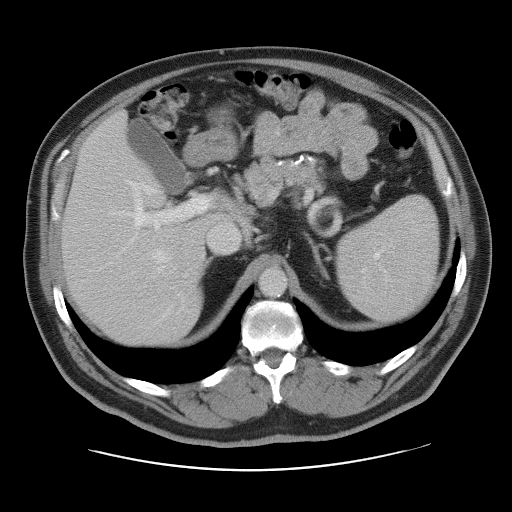 CT image, 512x512 px
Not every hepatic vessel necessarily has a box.
4 hepatic vessel regions appear at region(208, 226, 238, 251); region(124, 230, 128, 231); region(110, 181, 209, 230); region(153, 250, 167, 262).